CT scan slice | 512x512 | Chest | Slice 467/565
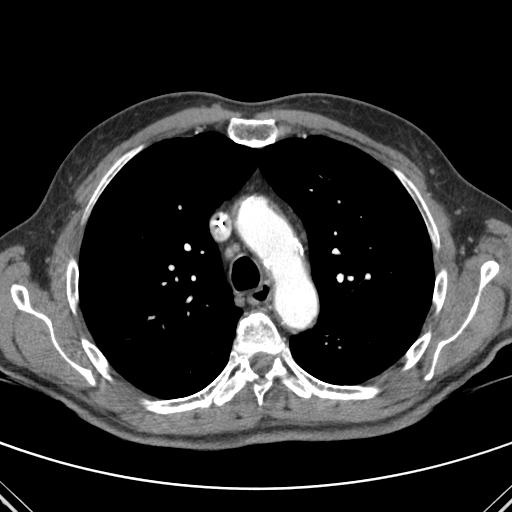 Annotated regions:
- bone: 403:331:430:369, 395:169:439:248, 11:284:95:385, 228:118:277:147, 89:146:142:204, 82:338:111:379, 66:259:78:312, 142:312:378:413, 433:269:447:312, 425:261:498:380
- lung: 79:132:434:398